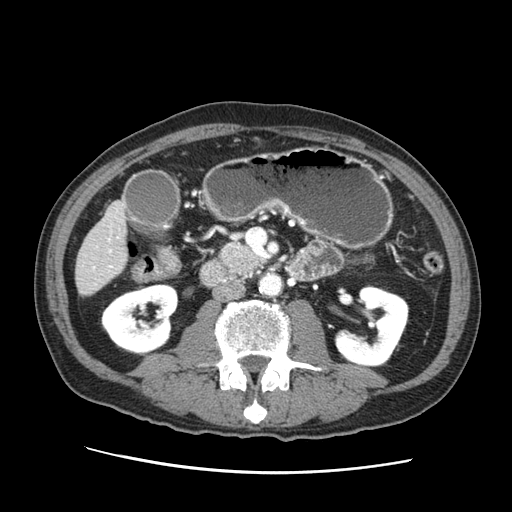 CT slice. Abdomen.

Segmented structures:
• pancreas: box=[219, 242, 261, 275]